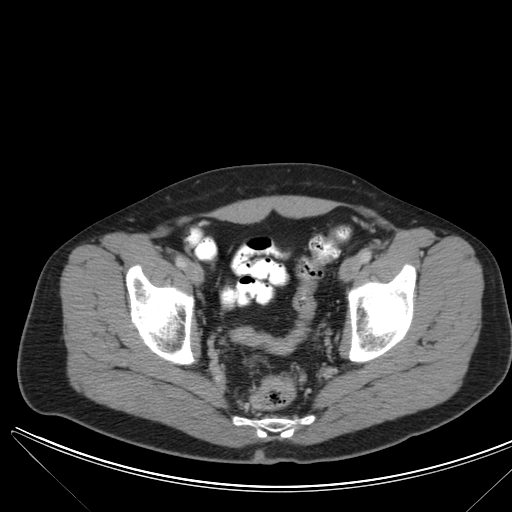

CT image
{"colon_tumor": ["250, 376, 294, 408"]}